Field of view 385 mm wide, 0.80 mm slice spacing; CT scan slice 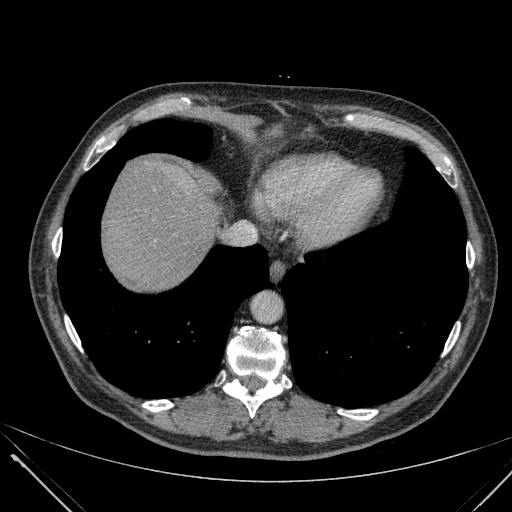

Liver: bounding box [102,155,222,292].